Slice 44/212. CT scan slice. Field of view 350x350 mm. Lower abdomen.

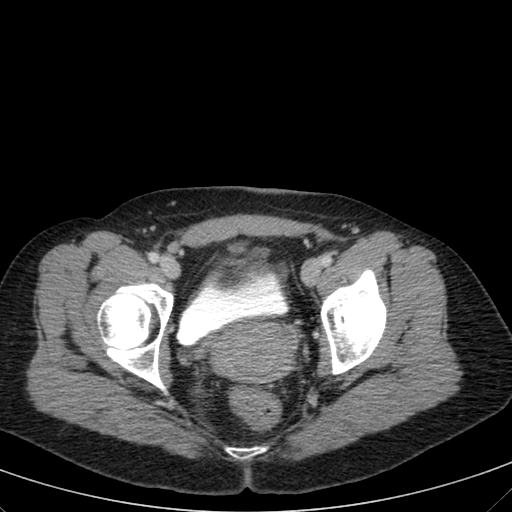 - urinary bladder: 178,274,287,344